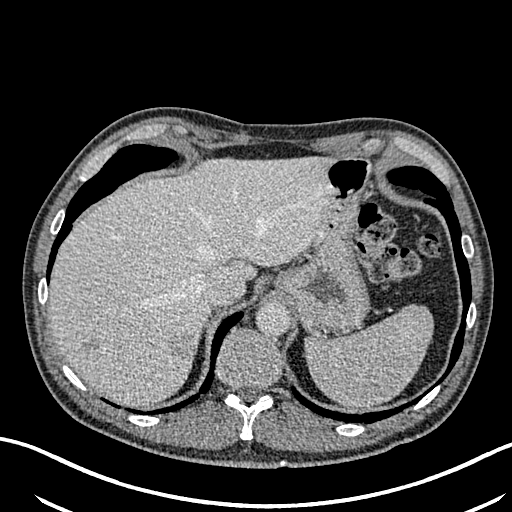
Abdomen, CT

{
  "focal_liver_lesion": [
    "rect(167, 335, 192, 358)"
  ],
  "liver": [
    "rect(49, 156, 335, 405)"
  ]
}